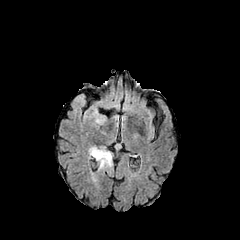
FLAIR MR.
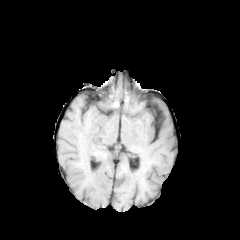
T1-weighted MRI.
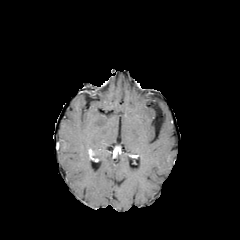
Post-contrast T1-weighted MR image.
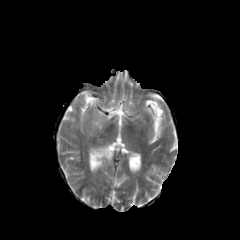
Same slice, T2-weighted magnetic resonance.
Brain
2 edema regions are located at 90, 105, 106, 126; 88, 145, 113, 170.